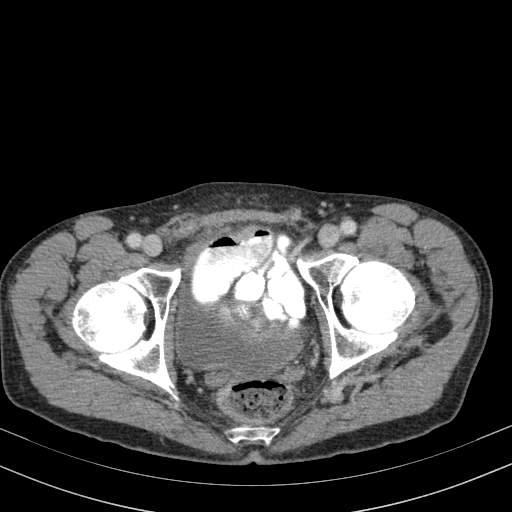

Pelvis. Computed tomography. <segmentation>
  <urinary_bladder>region(172, 296, 299, 377)</urinary_bladder>
</segmentation>